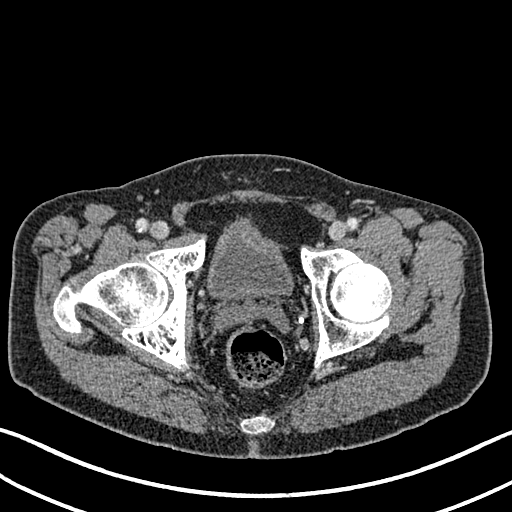
512x512 px | Pelvis | CT

The urinary bladder is located at 207, 228, 292, 303.